Slice 7/28; Medial temporal lobe; 32x51; MR
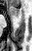 <segmentation>
  <anterior_hippocampus>x1=8, y1=7, x2=18, y2=16</anterior_hippocampus>
</segmentation>